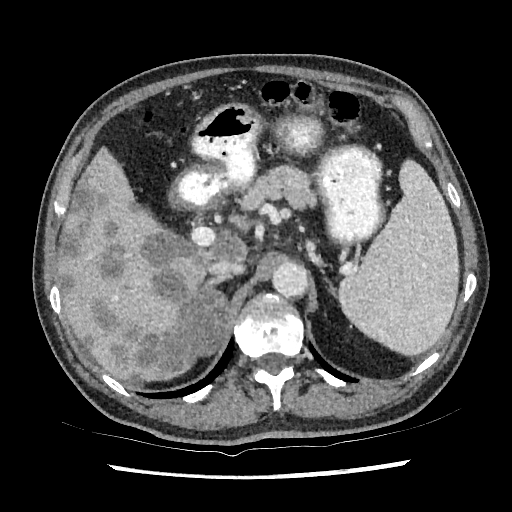

Liver. 512x512 px. CT image.
{
  "liver": [
    "(217, 230, 235, 239)",
    "(62, 217, 69, 234)",
    "(60, 149, 229, 379)"
  ],
  "focal_liver_lesion": [
    "(60, 269, 74, 293)",
    "(127, 201, 137, 211)",
    "(141, 233, 204, 266)",
    "(90, 269, 190, 373)",
    "(93, 221, 128, 280)",
    "(211, 236, 244, 262)",
    "(60, 179, 104, 260)",
    "(84, 336, 92, 344)"
  ]
}